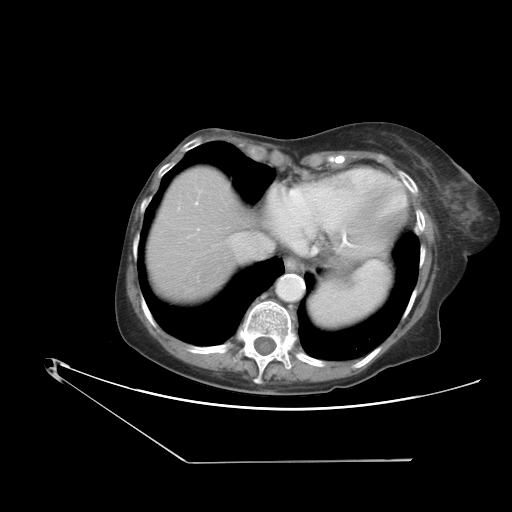

CT image
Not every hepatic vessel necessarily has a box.
Hepatic vessel: bounding box (195, 202, 197, 204).